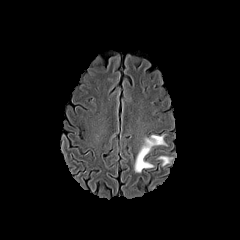
FLAIR MRI.
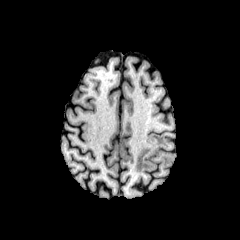
T1-weighted MR image of the same slice.
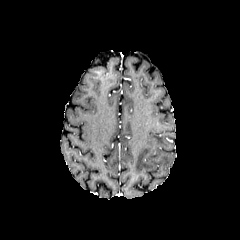
Post-contrast T1-weighted magnetic resonance of the same slice.
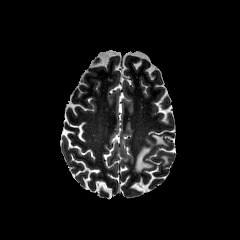
T2-weighted MRI of the same slice.
240x240. Head.
Annotated regions:
• edema: [158, 156, 168, 166], [134, 135, 167, 173]